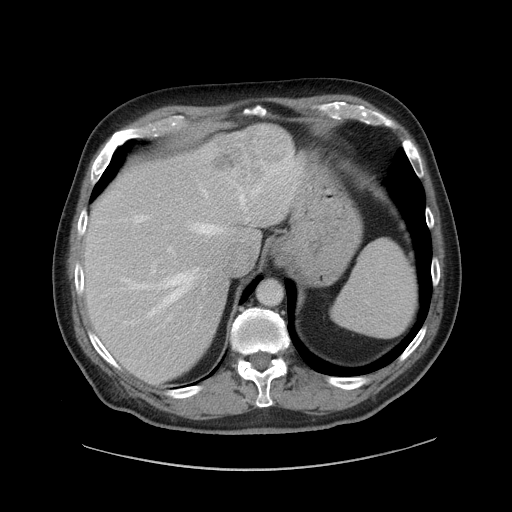

Computed tomography, Liver

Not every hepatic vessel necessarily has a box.
liver tumor: bbox(210, 125, 293, 188) | hepatic vessel: bbox(147, 268, 197, 315); bbox(237, 187, 246, 211); bbox(168, 247, 171, 251); bbox(191, 222, 218, 236); bbox(246, 218, 249, 220); bbox(133, 215, 147, 222); bbox(251, 186, 260, 195); bbox(202, 190, 207, 197); bbox(121, 278, 155, 289)